CT slice; Abdomen 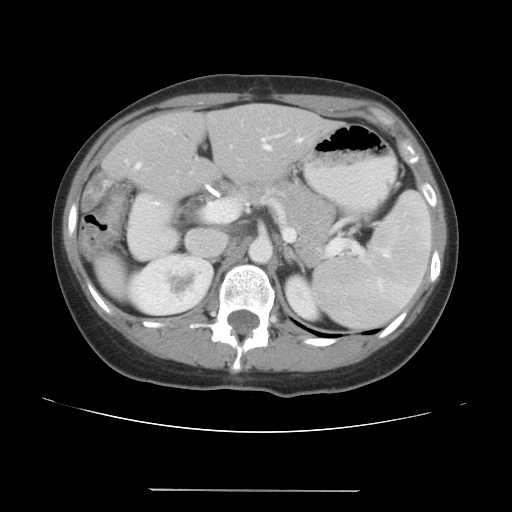 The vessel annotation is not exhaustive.
Hepatic vessel at box(261, 137, 271, 149); box(278, 134, 281, 135).
Liver tumor at box(81, 173, 117, 210).